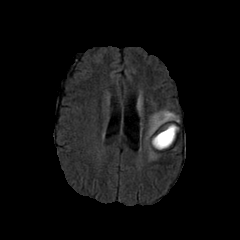
FLAIR MRI.
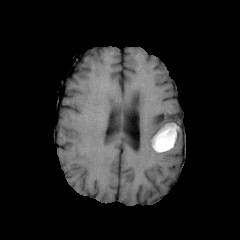
T1-weighted MR.
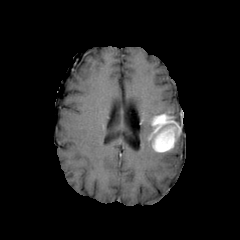
Post-contrast T1-weighted MRI of the same slice.
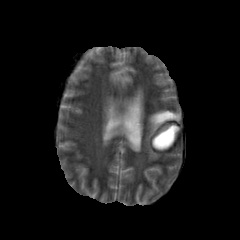
T2-weighted MRI.
240x240
Edema: bounding box 137 92 143 119, 144 107 177 160.
Non-enhancing tumor core: bounding box 157 121 174 132.
Enhancing tumor: bounding box 151 112 177 151.